Lower abdomen | CT slice
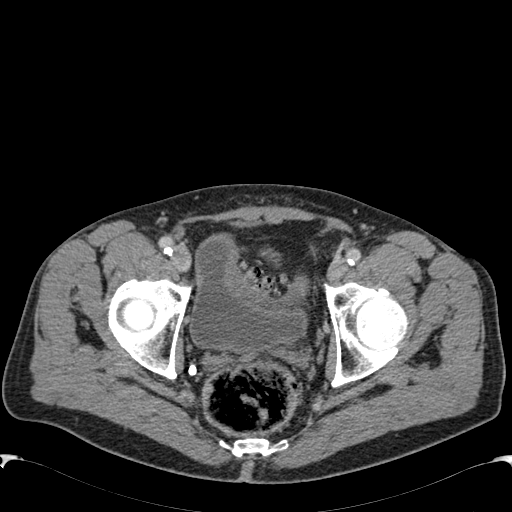 {"urinary_bladder": ["<box>260,247,281,267</box>", "<box>189,232,308,357</box>"]}